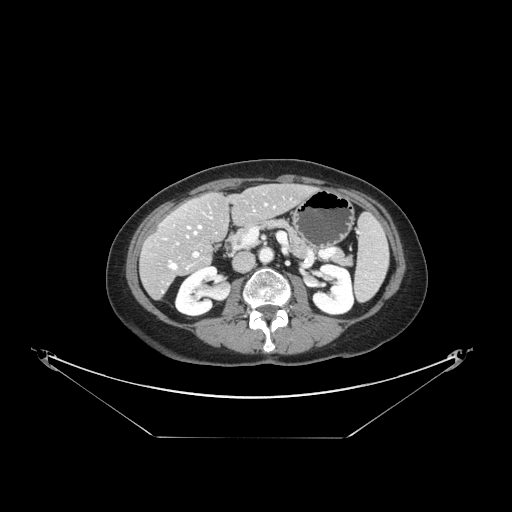
Abdomen. CT slice. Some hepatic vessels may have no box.
The hepatic vessel is bounded by l=194, t=252, r=197, b=255.